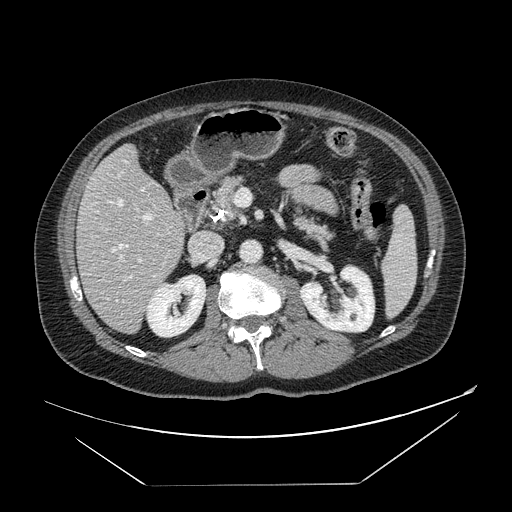 CT image
Findings:
* pancreas: 213,177,242,222; 293,210,332,239
* pancreatic tumor: 226,203,234,212